FLAIR magnetic resonance.
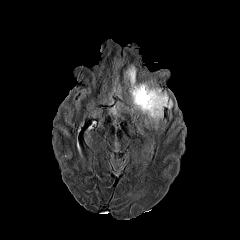
T1-weighted MR.
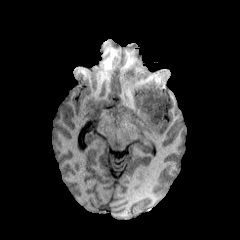
Post-contrast T1-weighted MRI.
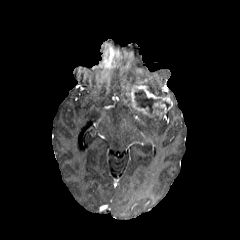
T2-weighted MRI.
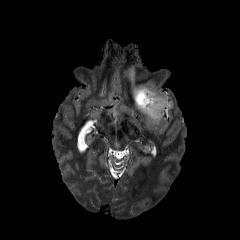
Image size 240x240
enhancing_tumor:
  - (x1=130, y1=85, x2=172, y2=116)
non-enhancing_tumor_core:
  - (x1=134, y1=90, x2=162, y2=112)
edema:
  - (x1=124, y1=64, x2=168, y2=96)
  - (x1=144, y1=114, x2=160, y2=129)